Computed tomography; Slice 93 of 138; Abdomen 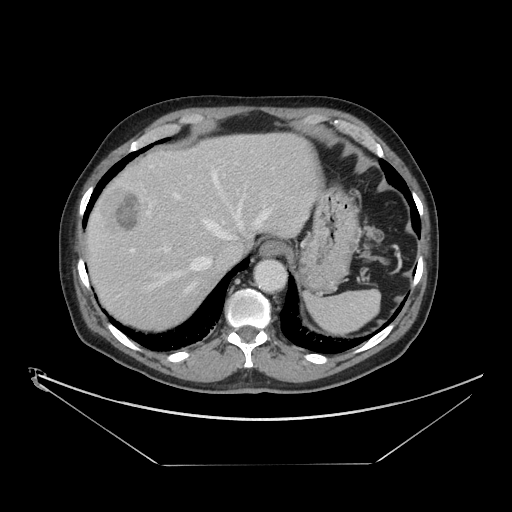

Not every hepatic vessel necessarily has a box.
Liver tumor = 101 187 146 238.
Hepatic vessel = 163 248 169 251, 253 212 267 226, 213 173 219 188, 174 193 178 197, 149 203 151 206, 234 199 242 229, 190 257 211 270, 222 221 224 223, 203 220 232 239, 185 282 195 291, 149 272 181 286, 130 249 134 251, 188 176 190 177, 147 211 149 214.